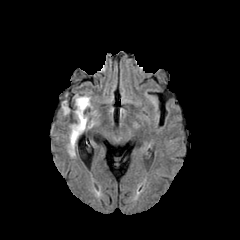
FLAIR MR image.
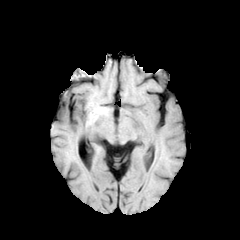
T1-weighted MRI.
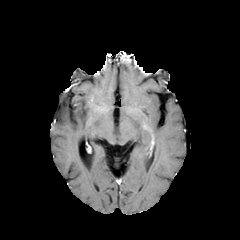
Post-contrast T1-weighted MR image.
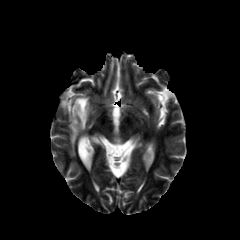
T2-weighted MRI of the same slice.
Brain
{
  "non-enhancing_tumor_core": [
    "[74, 96, 85, 107]"
  ],
  "edema": [
    "[62, 94, 94, 156]"
  ]
}